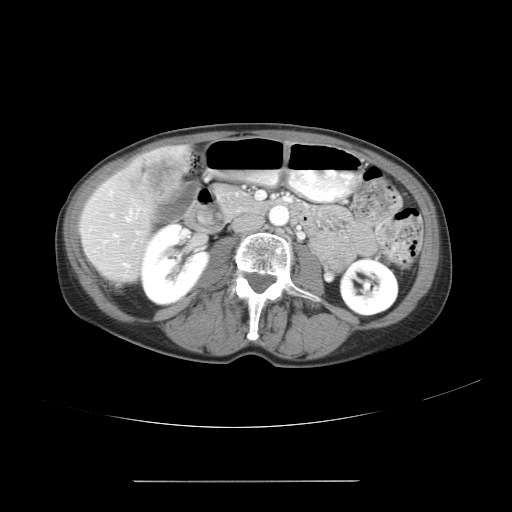
CT slice | Image size 512x512 | Abdomen

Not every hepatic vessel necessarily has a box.
6 hepatic vessel regions are located at 123,262,128,266; 110,191,111,193; 113,234,116,236; 110,213,113,215; 125,208,138,220; 136,231,138,233. The liver tumor is bounded by 137,153,181,200.